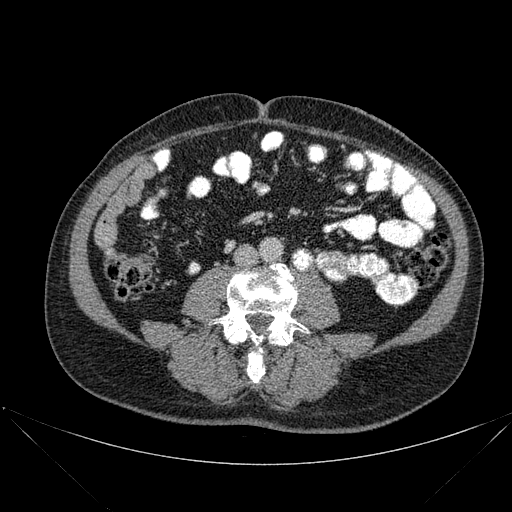 CT scan slice. 2 bone regions appear at x1=215 y1=263 x2=307 y2=345, x1=247 y1=347 x2=264 y2=382.